Slice index 124 | Head | 240x240 px
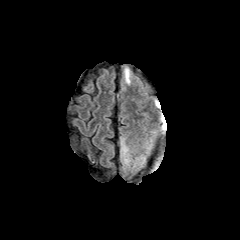
FLAIR MR.
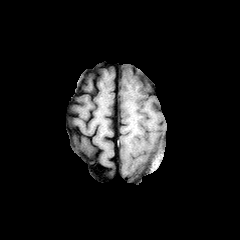
T1-weighted MR of the same slice.
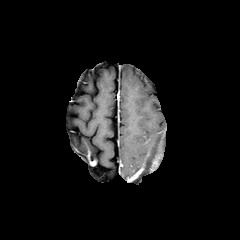
Post-contrast T1-weighted magnetic resonance of the same slice.
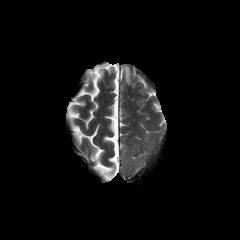
T2-weighted MRI.
Edema = l=122, t=66, r=132, b=83.